FLAIR MR.
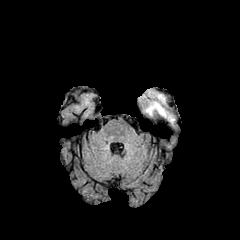
T1-weighted MR image.
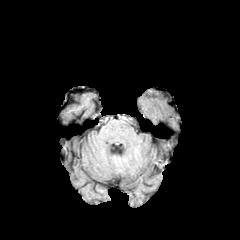
Post-contrast T1-weighted magnetic resonance.
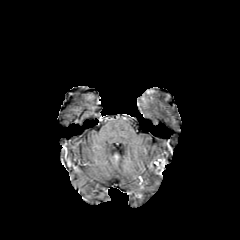
T2-weighted magnetic resonance.
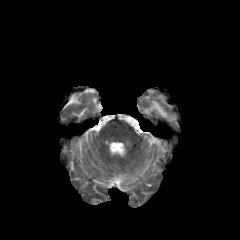
2 edema regions are located at box(145, 101, 173, 121); box(157, 94, 165, 104).